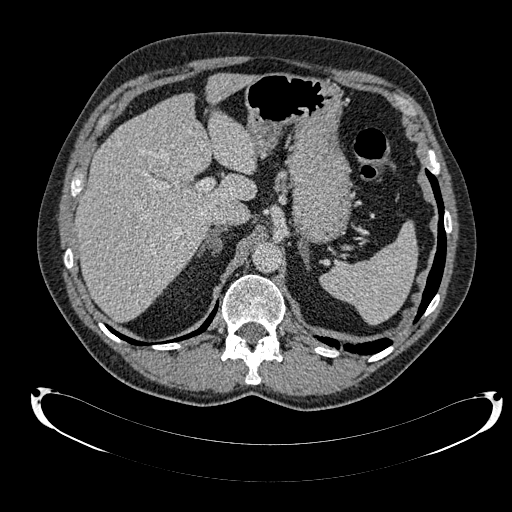
Computed tomography | 512x512 | Abdomen

2 liver regions appear at x1=76 y1=94 x2=255 y2=320, x1=207 y1=74 x2=249 y2=106.